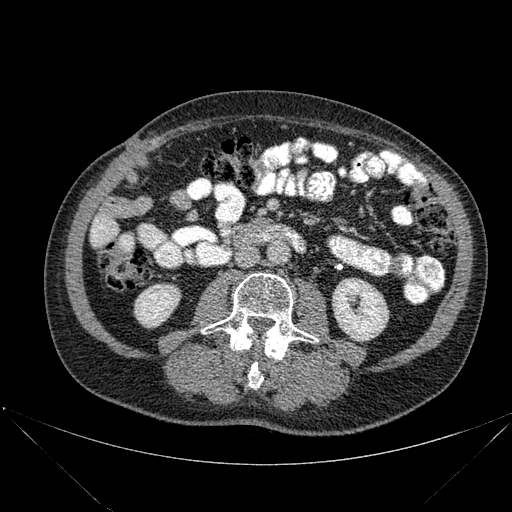
CT image
Segmented structures:
• bone: (201, 273, 318, 359), (248, 362, 263, 388)
• kidney: (332, 278, 388, 340), (135, 285, 180, 327)